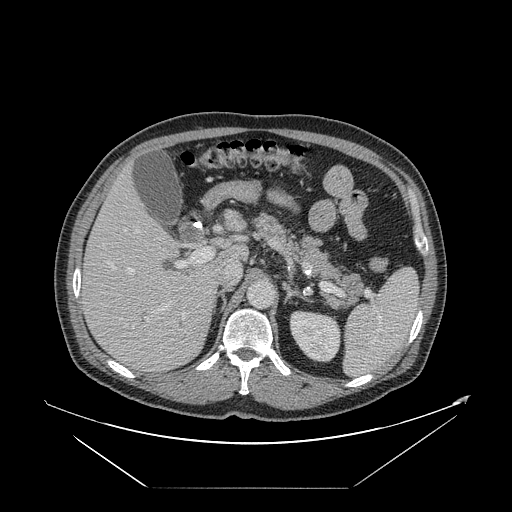

Liver, CT slice
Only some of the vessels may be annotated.
- hepatic vessel: left=144, top=317, right=148, bottom=320; left=127, top=268, right=133, bottom=274; left=108, top=262, right=114, bottom=269; left=136, top=230, right=139, bottom=232; left=176, top=247, right=213, bottom=266; left=224, top=260, right=240, bottom=277; left=124, top=229, right=126, bottom=231; left=125, top=325, right=127, bottom=326; left=207, top=287, right=215, bottom=293; left=157, top=304, right=168, bottom=311